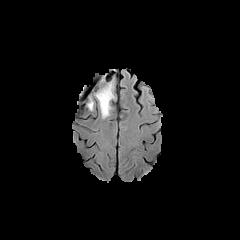
FLAIR MRI.
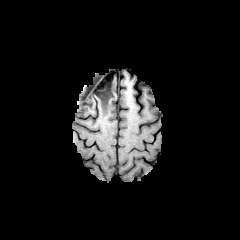
T1-weighted MR image.
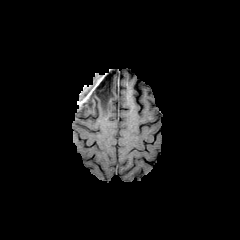
Same slice, post-contrast T1-weighted MR.
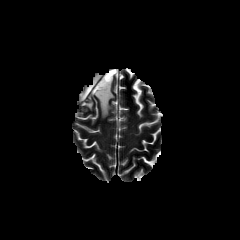
T2-weighted MR.
Annotated regions:
• edema: 100,80,115,113; 88,96,101,117
• non-enhancing tumor core: 98,100,109,117; 82,80,111,106